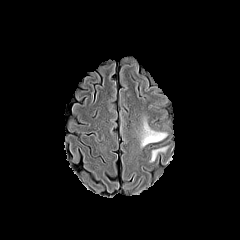
FLAIR MR image.
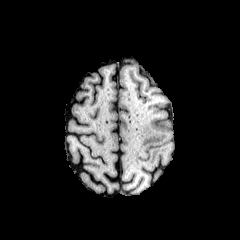
T1-weighted magnetic resonance.
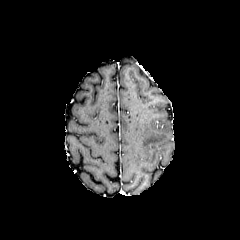
Post-contrast T1-weighted magnetic resonance.
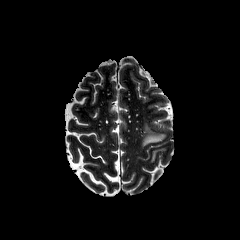
T2-weighted MRI.
Image size 240x240.
2 edema regions are bounded by x1=150 y1=148 x2=167 y2=162, x1=141 y1=122 x2=166 y2=146.